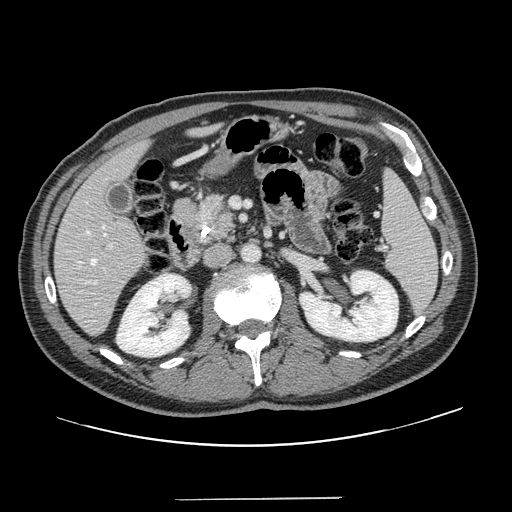

Computed tomography
pancreatic tumor: left=200, top=198, right=232, bottom=243 | pancreas: left=172, top=190, right=239, bottom=247